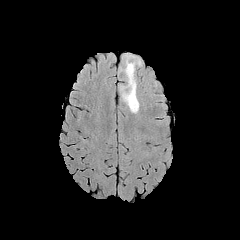
FLAIR MR image.
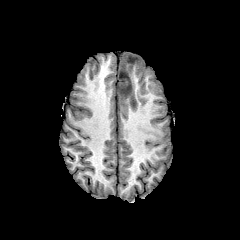
T1-weighted MR image of the same slice.
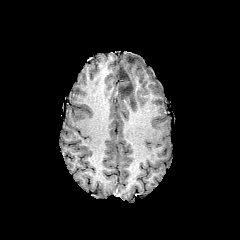
Post-contrast T1-weighted MR of the same slice.
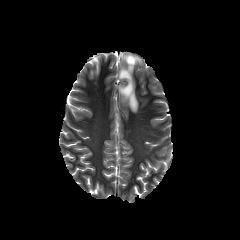
T2-weighted MR of the same slice.
Head
Non-enhancing tumor core: bounding box bbox=[120, 70, 129, 81]; bbox=[124, 55, 137, 65]; bbox=[119, 82, 132, 95].
Edema: bounding box bbox=[118, 53, 141, 112].